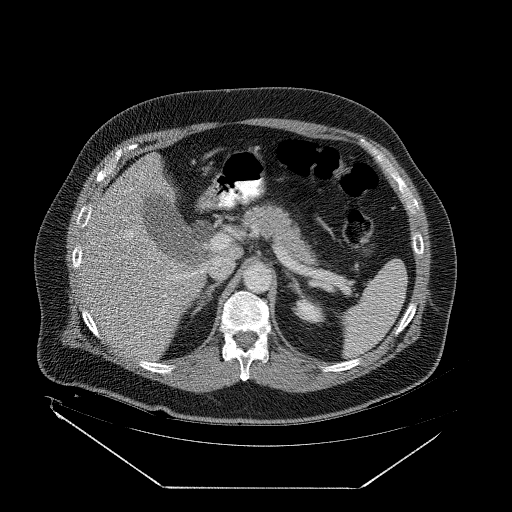 Computed tomography, 512x512
The pancreas appears at [240, 204, 321, 268].